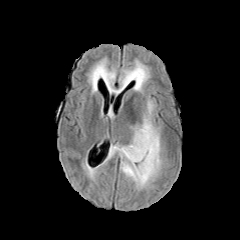
FLAIR MR image.
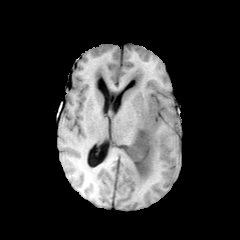
T1-weighted MR of the same slice.
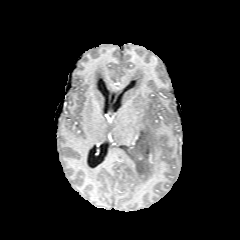
Post-contrast T1-weighted MR.
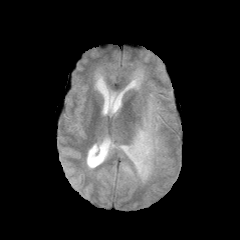
T2-weighted MR image of the same slice.
240x240 px. Brain.
• edema: 112:60:149:94, 109:95:164:188, 90:66:113:85
• non-enhancing tumor core: 120:129:152:182, 126:167:134:177